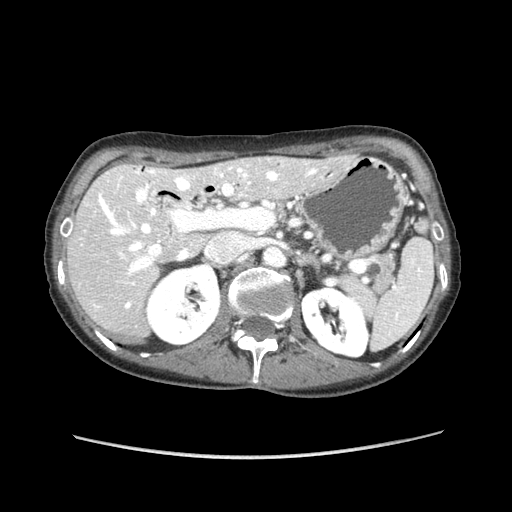 CT image

The pancreas appears at x1=377 y1=254 x2=391 y2=279.